240x240 px
FLAIR magnetic resonance.
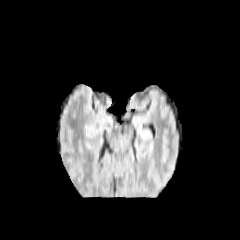
T1-weighted MR image.
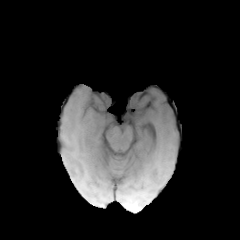
Post-contrast T1-weighted magnetic resonance.
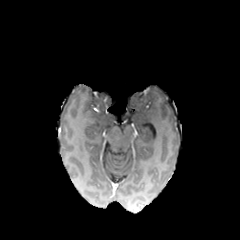
T2-weighted MRI.
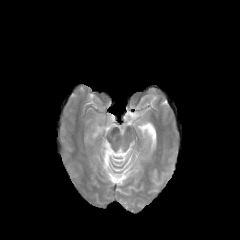
non-enhancing_tumor_core:
  - bbox=[94, 95, 110, 107]